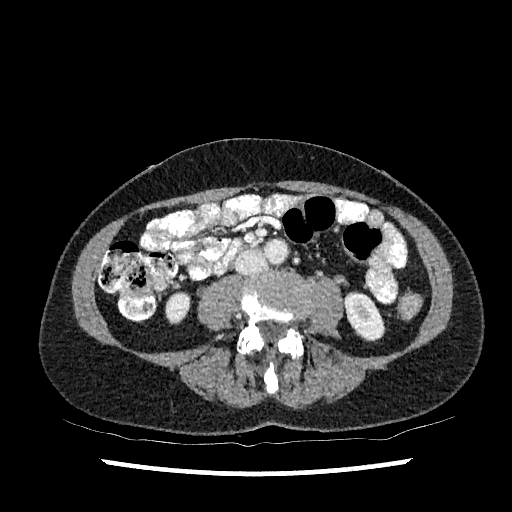
CT slice. Segmented structures:
• kidney: [345, 294, 383, 339], [166, 294, 188, 321]